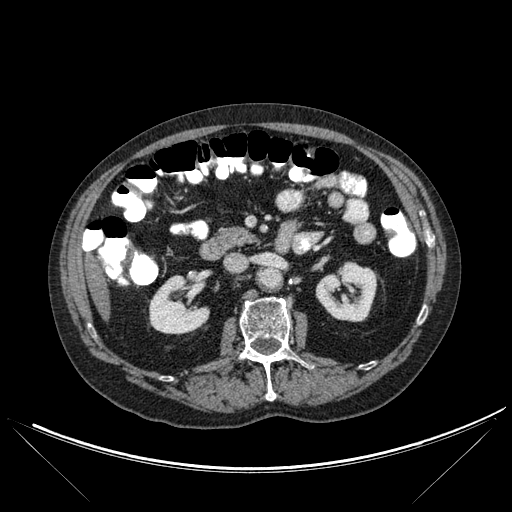
512x512. CT slice.

Liver = [x1=85, y1=258, x2=109, y2=320].
Kidney = [x1=150, y1=276, x2=208, y2=333], [x1=316, y1=262, x2=376, y2=321].
Bone = [x1=240, y1=297, x2=290, y2=400].